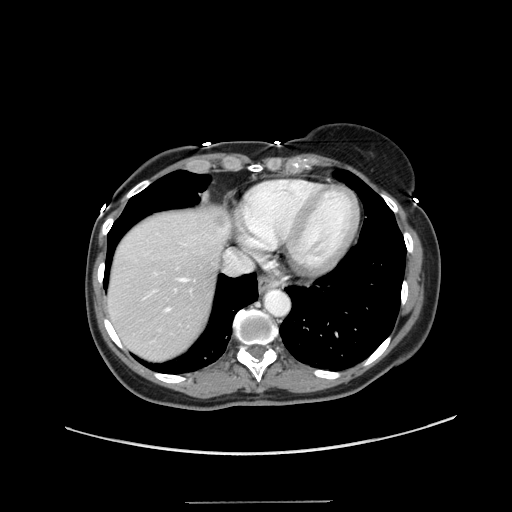 512x512. Computed tomography. Abdomen.

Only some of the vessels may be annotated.
Hepatic vessel: [x1=180, y1=278, x2=186, y2=280], [x1=226, y1=250, x2=250, y2=272], [x1=166, y1=308, x2=169, y2=310].
Liver tumor: [x1=210, y1=211, x2=227, y2=230].